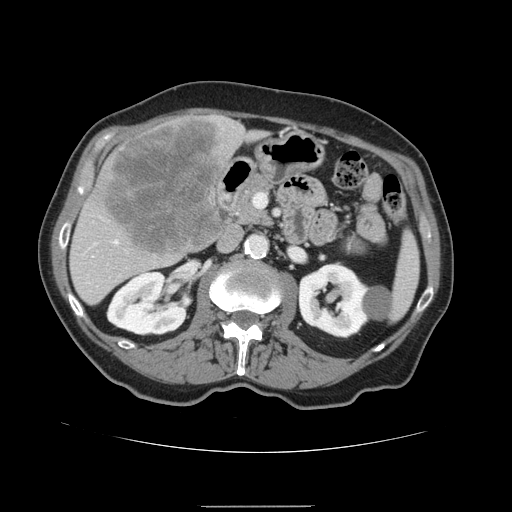

512x512 | CT | Abdomen

The spleen is located at {"x1": 390, "y1": 233, "x2": 419, "y2": 319}.